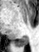

Hippocampus, Magnetic resonance, 39x52 px
Posterior hippocampus — <bbox>16, 37, 28, 45</bbox>.